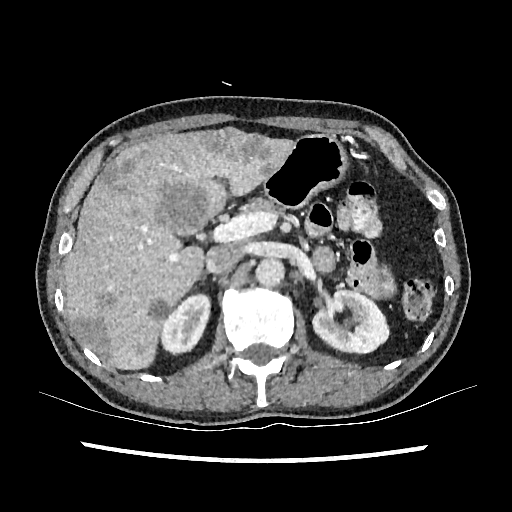

CT scan slice.
<segmentation>
  <liver>65:129:296:369</liver>
  <kidney>162:295:209:352, 313:290:388:352, 360:308:394:358</kidney>
  <focal_liver_lesion>97:294:114:308, 147:299:172:320, 199:134:271:162, 156:183:208:230, 73:317:109:359, 260:163:275:177, 98:159:134:190, 136:342:146:354</focal_liver_lesion>
</segmentation>